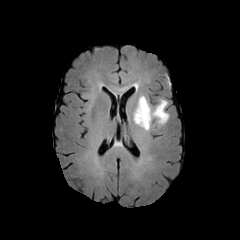
FLAIR magnetic resonance.
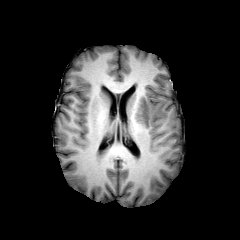
Same slice, T1-weighted MRI.
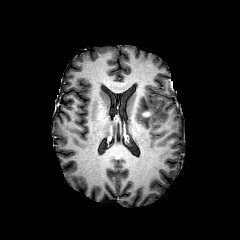
Post-contrast T1-weighted magnetic resonance.
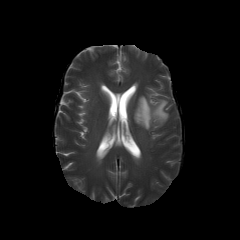
T2-weighted MRI of the same slice.
Brain
The edema is bounded by 134, 95, 169, 132.